Slice 427/654, CT, 512x512

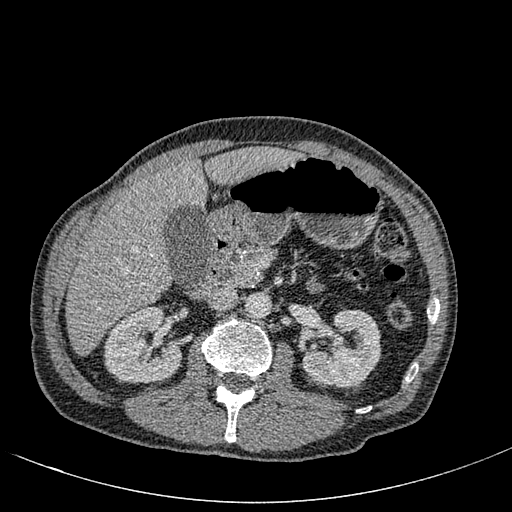 Liver at x1=67, y1=160, x2=207, y2=354; x1=205, y1=147, x2=297, y2=184.
Kidney at x1=105, y1=307, x2=181, y2=382; x1=299, y1=308, x2=380, y2=386.